Slice index 25. CT slice. Field of view 472x472 mm.
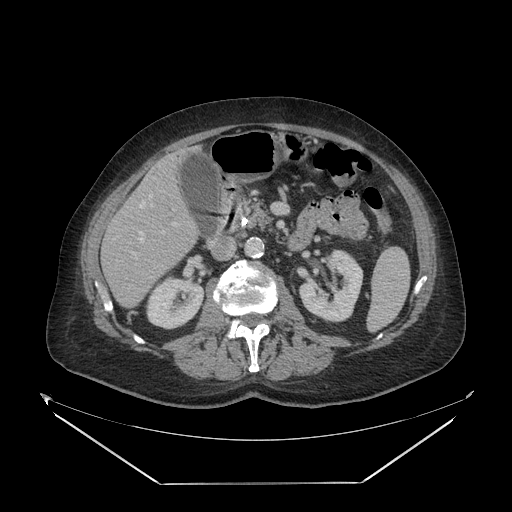
<segmentation>
  <pancreas>{"x1": 246, "y1": 202, "x2": 271, "y2": 230}</pancreas>
</segmentation>